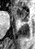
MRI slice | Medial temporal lobe
The anterior hippocampus appears at bbox(11, 7, 28, 20).